Field of view 360x360 mm; 512x512 px; Slice 50 of 82; CT image
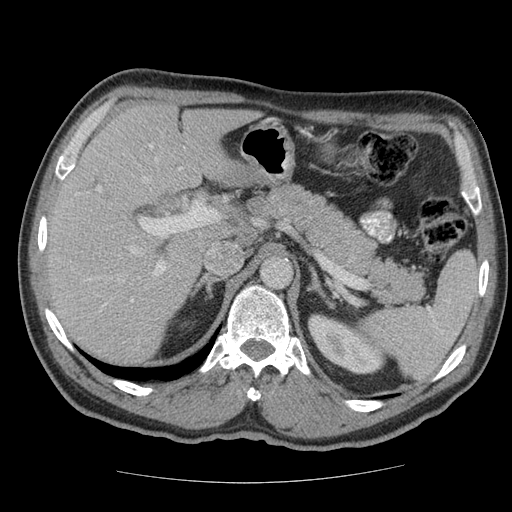

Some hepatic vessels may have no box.
hepatic_vessel:
  - <bbox>145, 287, 147, 288</bbox>
  - <bbox>156, 260, 164, 273</bbox>
  - <bbox>198, 225, 204, 226</bbox>
  - <bbox>133, 246, 143, 254</bbox>
  - <bbox>178, 168, 180, 170</bbox>
  - <bbox>149, 144, 152, 148</bbox>
  - <bbox>138, 222, 146, 230</bbox>
  - <bbox>97, 186, 100, 190</bbox>
  - <bbox>130, 299, 132, 302</bbox>